240x240 px | Slice 84 of 155
FLAIR MRI.
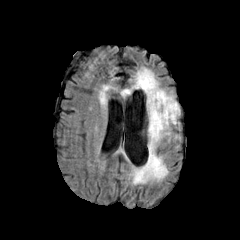
T1-weighted magnetic resonance.
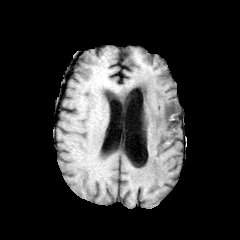
Post-contrast T1-weighted MR image.
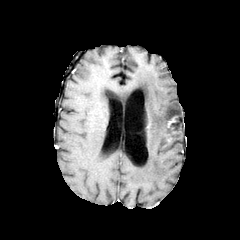
T2-weighted magnetic resonance.
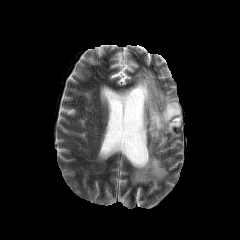
* edema: <box>99,86,113,104</box>, <box>119,68,180,184</box>
* non-enhancing tumor core: <box>166,105,174,114</box>